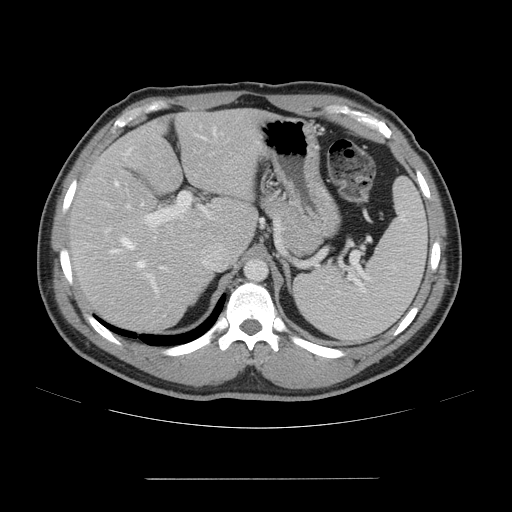

Computed tomography. Liver. 512x512.
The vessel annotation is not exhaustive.
Principal 15 of 17 hepatic vessel regions = region(160, 266, 165, 268); region(196, 134, 206, 139); region(110, 249, 117, 253); region(114, 181, 118, 185); region(121, 238, 135, 248); region(145, 192, 190, 225); region(123, 148, 131, 155); region(213, 128, 215, 135); region(146, 274, 158, 292); region(141, 203, 143, 204); region(105, 203, 107, 204); region(137, 261, 144, 266); region(199, 205, 209, 217); region(105, 229, 110, 230); region(127, 205, 129, 207).